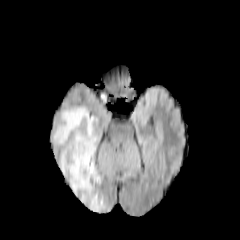
FLAIR magnetic resonance.
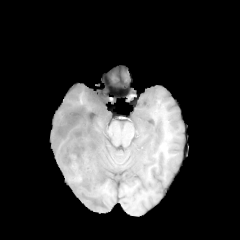
T1-weighted magnetic resonance of the same slice.
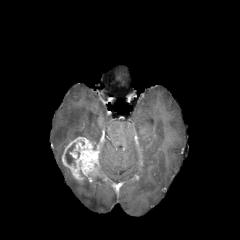
Post-contrast T1-weighted magnetic resonance.
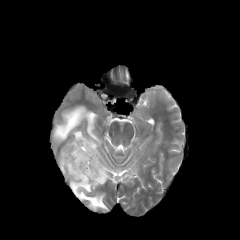
T2-weighted MR image of the same slice.
Head; 240x240
* edema: rect(51, 105, 107, 210)
* enhancing tumor: rect(61, 136, 104, 182)
* non-enhancing tumor core: rect(64, 142, 76, 167)